Image width 240 mm | Head
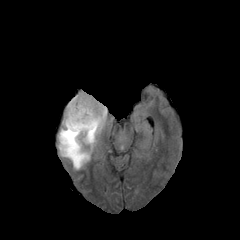
FLAIR MR image.
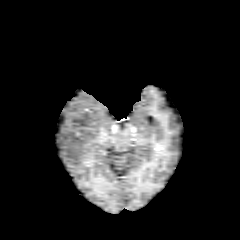
T1-weighted MR.
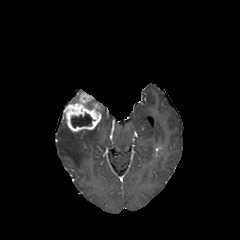
Post-contrast T1-weighted MR.
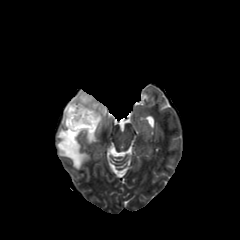
T2-weighted MR image.
• edema: left=58, top=104, right=107, bottom=169
• non-enhancing tumor core: left=70, top=114, right=94, bottom=128
• enhancing tumor: left=63, top=91, right=103, bottom=132